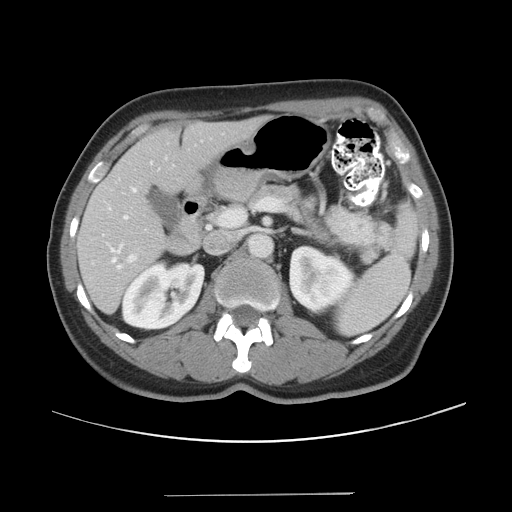 Abdomen; CT scan slice; Image size 512x512

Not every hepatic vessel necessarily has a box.
Hepatic vessel: <bbox>150, 161, 152, 163</bbox>, <bbox>128, 255, 135, 261</bbox>, <bbox>165, 157, 166, 159</bbox>, <bbox>107, 204, 111, 209</bbox>, <bbox>132, 188, 136, 191</bbox>, <bbox>117, 265, 121, 268</bbox>, <bbox>102, 234, 103, 235</bbox>, <bbox>124, 215, 127, 218</bbox>, <bbox>112, 257, 115, 261</bbox>, <bbox>107, 243, 122, 253</bbox>.